Head, 240x240 px
FLAIR MR.
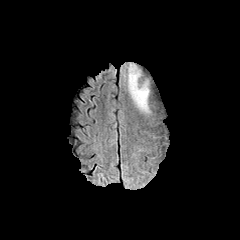
T1-weighted MR image.
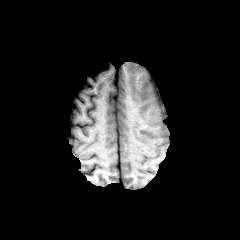
Post-contrast T1-weighted MR.
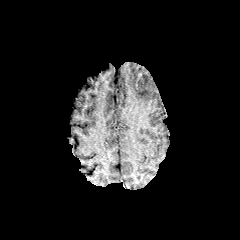
T2-weighted MRI.
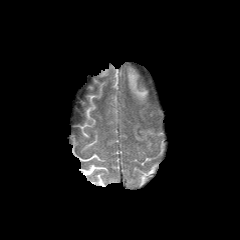
The edema appears at 128 71 148 106.